Slice index 11. Computed tomography. Image width 400 mm. 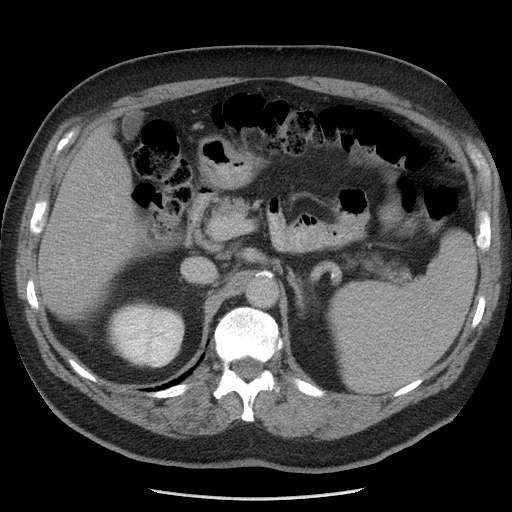 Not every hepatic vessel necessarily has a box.
Hepatic vessel: bounding box l=109, t=224, r=114, b=230; l=93, t=213, r=104, b=217.